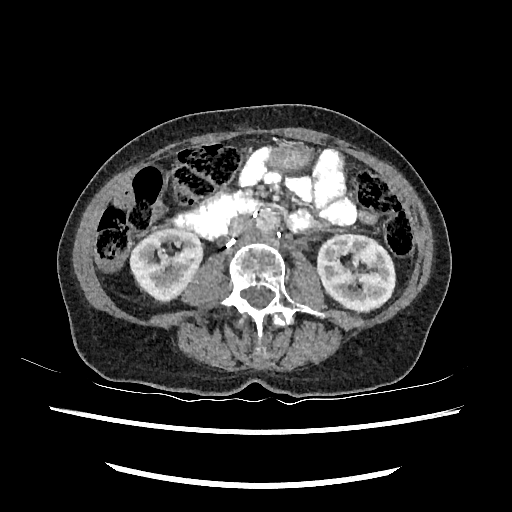
CT

kidney: [x1=130, y1=228, x2=201, y2=299], [x1=318, y1=234, x2=394, y2=310]